512x512 px; Image width 300 mm; CT slice
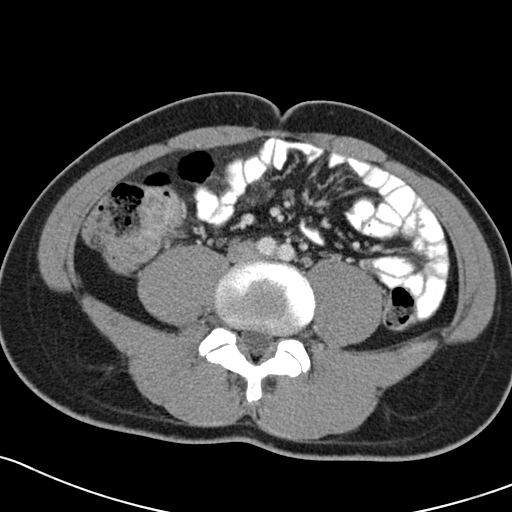
The colon tumor is bounded by <box>118,187,181,261</box>.